Slice index 272, Abdomen, Computed tomography
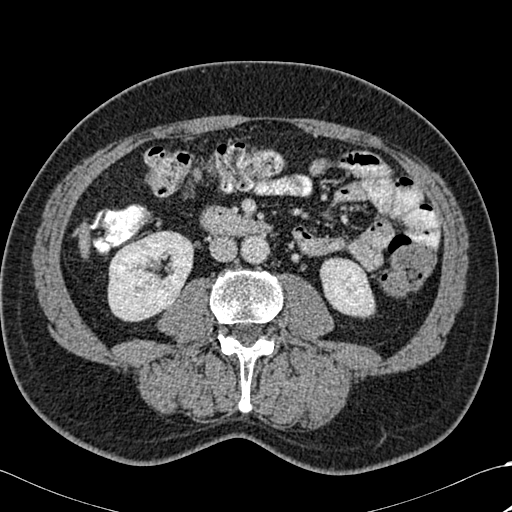
<segmentation>
  <bone>left=218, top=334, right=274, bottom=411; left=210, top=270, right=282, bottom=332</bone>
  <kidney>left=321, top=259, right=373, bottom=315; left=108, top=232, right=192, bottom=320</kidney>
</segmentation>